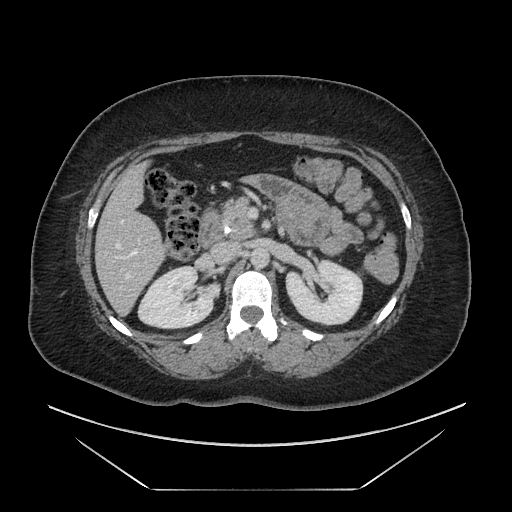 CT slice, 512x512
The pancreas is bounded by <bbox>224, 198, 255, 240</bbox>.